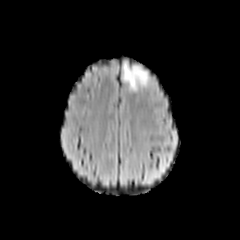
FLAIR MR.
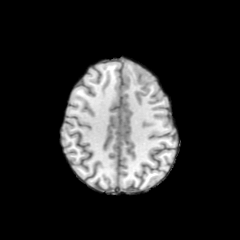
T1-weighted magnetic resonance.
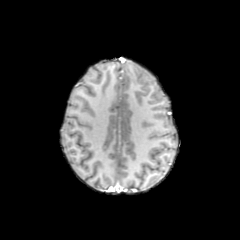
Post-contrast T1-weighted MR image.
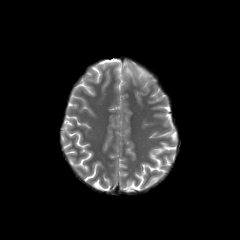
Same slice, T2-weighted MRI.
240x240 px; Brain
Edema at <box>122,64,146,89</box>.
Non-enhancing tumor core at <box>131,66,149,81</box>.